Brain | Slice index 56
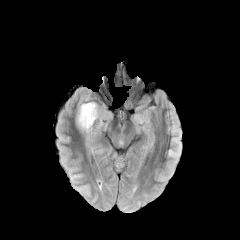
FLAIR MRI.
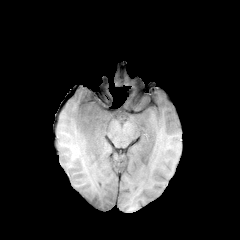
T1-weighted MR image.
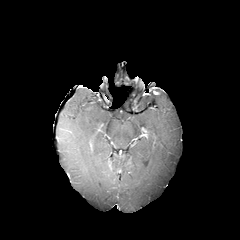
Same slice, post-contrast T1-weighted MR image.
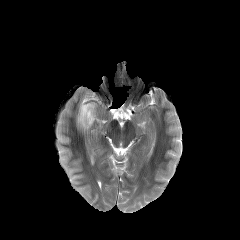
Same slice, T2-weighted MRI.
The edema is at 76,94,101,135.